Slice 450 of 455. Computed tomography.

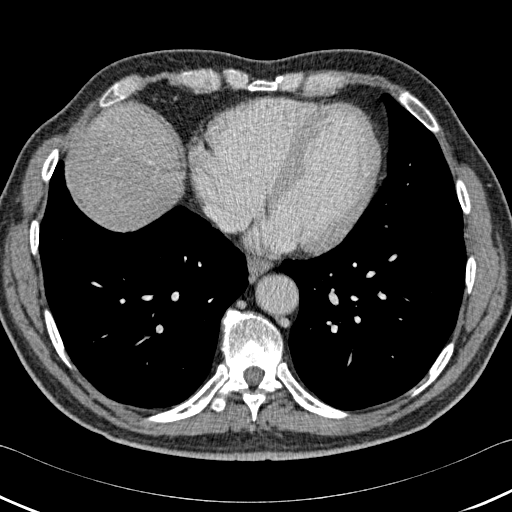

lung: (272, 89, 466, 410), (39, 159, 250, 408) | bone: (466, 257, 475, 293), (147, 310, 347, 422), (399, 92, 438, 131), (242, 75, 286, 90), (42, 149, 57, 181), (45, 310, 70, 367), (100, 82, 128, 106), (457, 180, 470, 213), (412, 343, 453, 395), (30, 221, 38, 254) | liver: (80, 110, 173, 231)